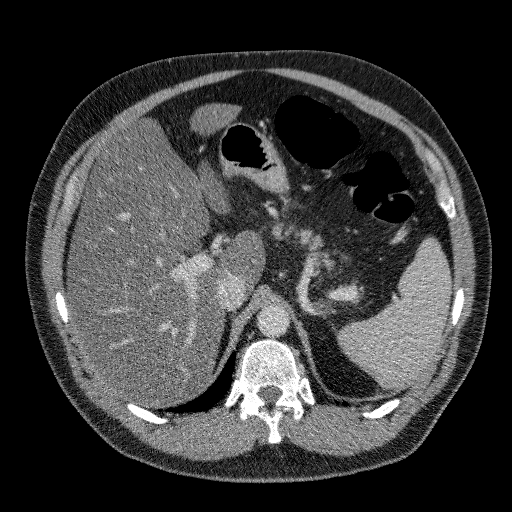
Computed tomography; Liver; Image size 512x512
Annotated regions:
• liver: 67,118,265,406; 192,103,237,136